MR image | Heart 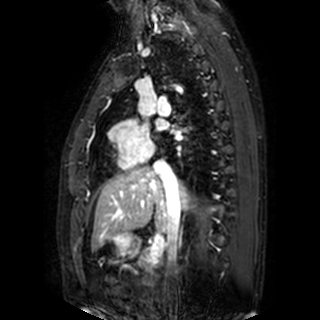
{"left_atrium": ["rect(156, 120, 167, 129)"]}